FLAIR MRI.
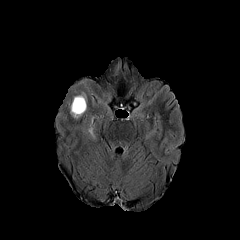
T1-weighted MRI.
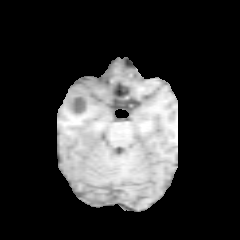
Post-contrast T1-weighted magnetic resonance.
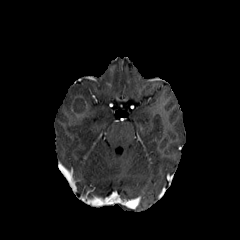
T2-weighted magnetic resonance.
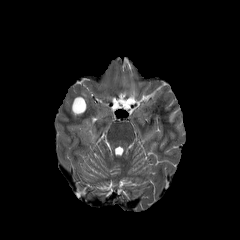
Brain
Edema: bounding box [69,104,80,119], [87,117,94,136].
Non-enhancing tumor core: bounding box [72,98,85,112].